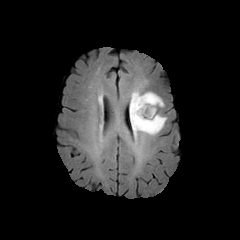
FLAIR MR image.
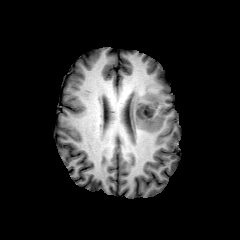
Same slice, T1-weighted MRI.
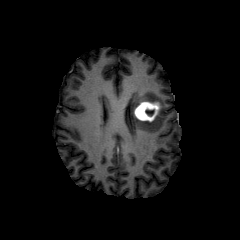
Same slice, post-contrast T1-weighted MR.
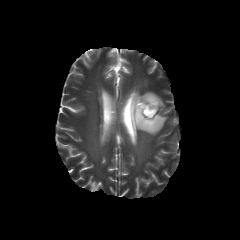
T2-weighted MRI.
Head
Edema: 130 89 166 139.
Enhancing tumor: 133 101 160 122.